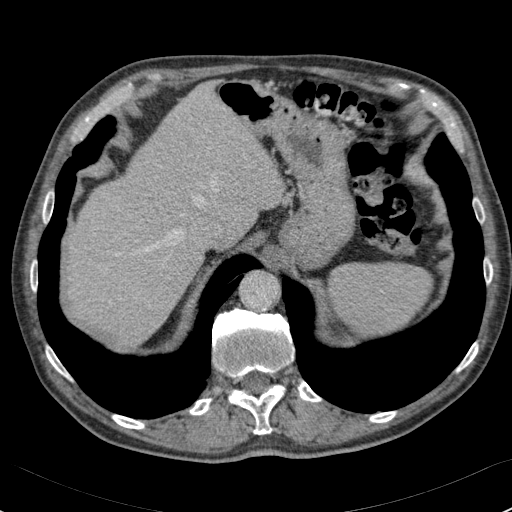
Abdomen; 512x512; CT scan slice
Liver at <bbox>69, 83, 283, 343</bbox>.